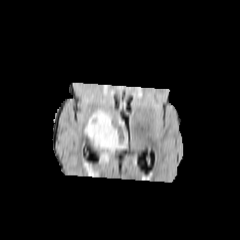
FLAIR magnetic resonance.
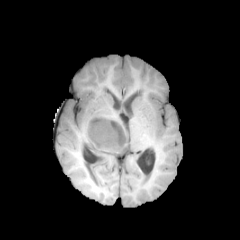
Same slice, T1-weighted MR.
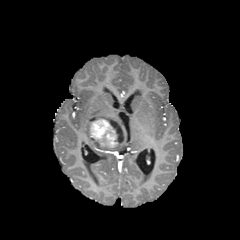
Post-contrast T1-weighted magnetic resonance.
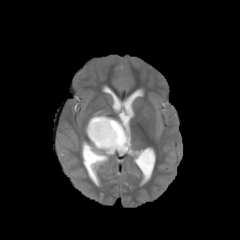
Same slice, T2-weighted magnetic resonance.
Head. 240x240 px.
Annotated regions:
• edema: l=102, t=144, r=126, b=154
• non-enhancing tumor core: l=85, t=114, r=127, b=150
• enhancing tumor: l=86, t=118, r=122, b=148